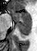
37x51. MRI. Medial temporal lobe.
The posterior hippocampus appears at bbox=[16, 22, 30, 35]. The anterior hippocampus appears at bbox=[9, 9, 30, 21].